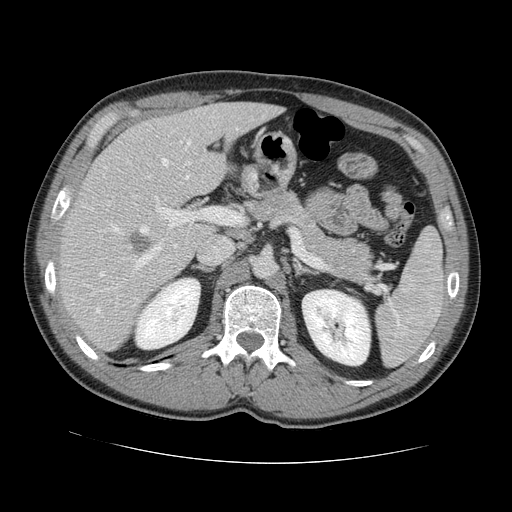
Abdomen. CT slice.

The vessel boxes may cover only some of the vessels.
{"partial": true, "hepatic_vessel": {"n_total": 30, "boxes": ["126,159,130,164", "155,196,157,203", "140,226,147,233", "134,244,160,268", "100,287,115,291", "184,161,190,165", "81,204,92,210", "146,175,151,178", "185,140,190,150", "133,298,139,303", "100,230,104,237", "96,307,100,314", "132,195,137,198", "162,158,167,165", "106,225,121,232"]}, "liver_tumor": ["130,232,155,255"]}